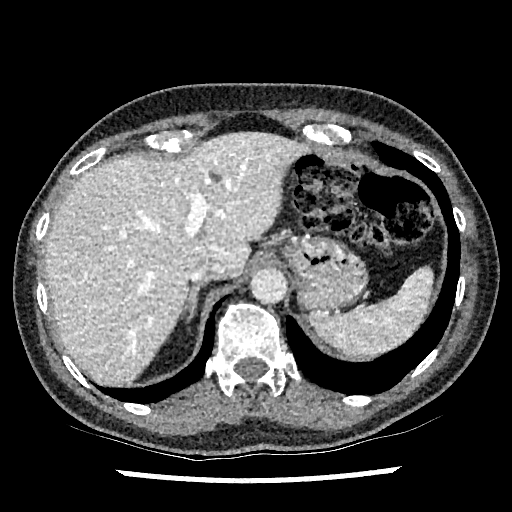

Abdomen, CT scan slice
Annotated regions:
• focal liver lesion: <bbox>210, 173, 222, 182</bbox>
• liver: <bbox>45, 132, 310, 385</bbox>